Liver; Computed tomography

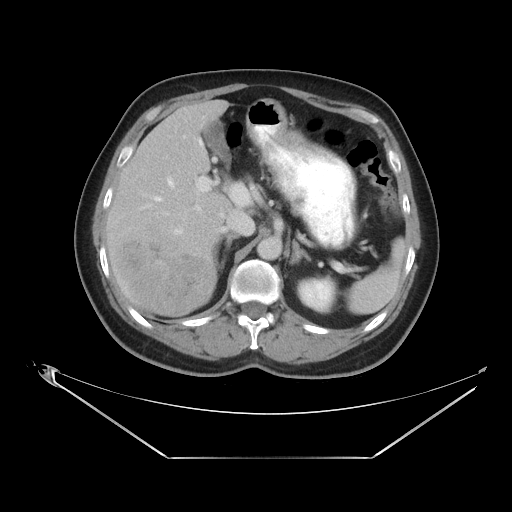
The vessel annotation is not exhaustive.
The liver tumor is located at bbox(109, 232, 214, 315). 4 hepatic vessel regions appear at bbox(197, 177, 208, 191); bbox(197, 206, 199, 208); bbox(155, 197, 161, 201); bbox(169, 181, 172, 184).